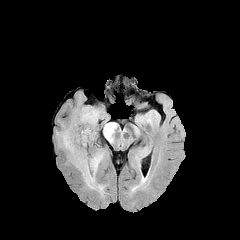
FLAIR MR.
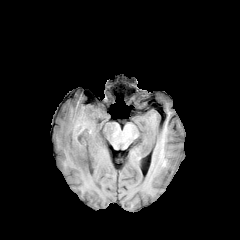
T1-weighted MR image of the same slice.
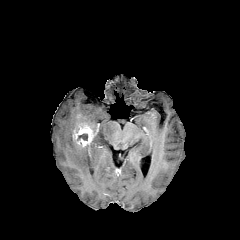
Post-contrast T1-weighted MR.
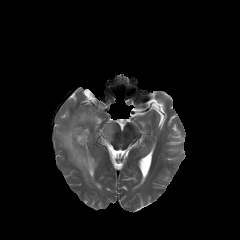
T2-weighted magnetic resonance of the same slice.
Head
Enhancing tumor at box(73, 125, 93, 146).
Non-enhancing tumor core at box(77, 134, 88, 140).
Edema at box(79, 107, 103, 126); box(61, 130, 107, 195); box(103, 122, 115, 142).